Computed tomography; Slice index 48; 512x512 px 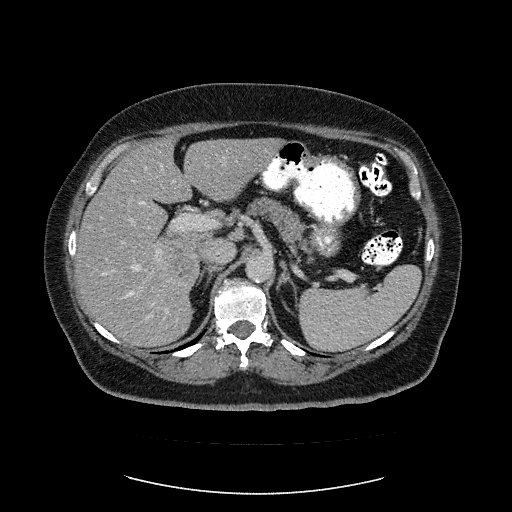
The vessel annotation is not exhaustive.
Segmented structures:
- hepatic vessel (most prominent 15 of 19): [145, 168, 146, 170], [140, 201, 144, 203], [123, 291, 134, 297], [161, 164, 164, 173], [273, 159, 275, 160], [101, 272, 109, 275], [166, 309, 168, 315], [133, 264, 140, 270], [156, 248, 161, 259], [135, 287, 141, 291], [221, 157, 227, 164], [130, 219, 134, 223], [146, 316, 148, 319], [270, 163, 272, 165], [110, 269, 113, 271]
- liver tumor: [167, 237, 202, 280]